CT image | 512x512 px | Image width 404 mm
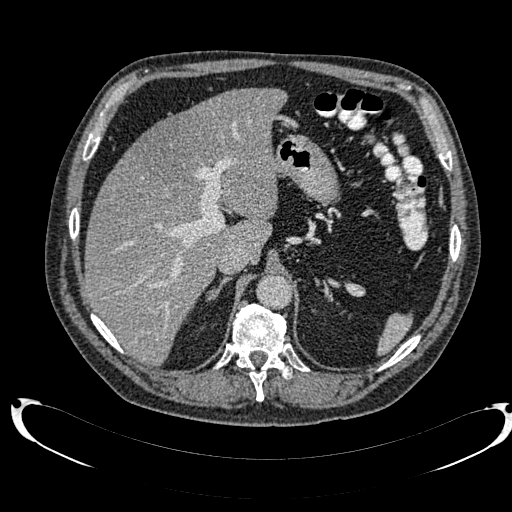

liver:
  - rect(85, 88, 287, 366)
hepatic_lesion:
  - rect(134, 117, 212, 186)